FLAIR MR.
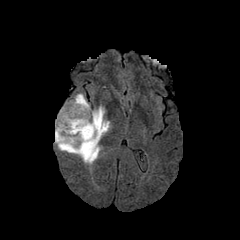
T1-weighted MR image.
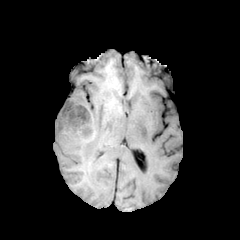
Post-contrast T1-weighted magnetic resonance.
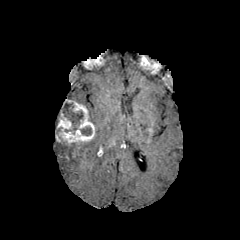
T2-weighted MR image.
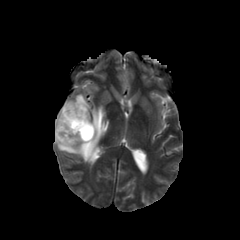
240x240.
Segmented structures:
• edema: (x1=55, y1=93, x2=110, y2=165)
• enhancing tumor: (x1=55, y1=100, x2=94, y2=143)
• non-enhancing tumor core: (x1=61, y1=103, x2=92, y2=135)